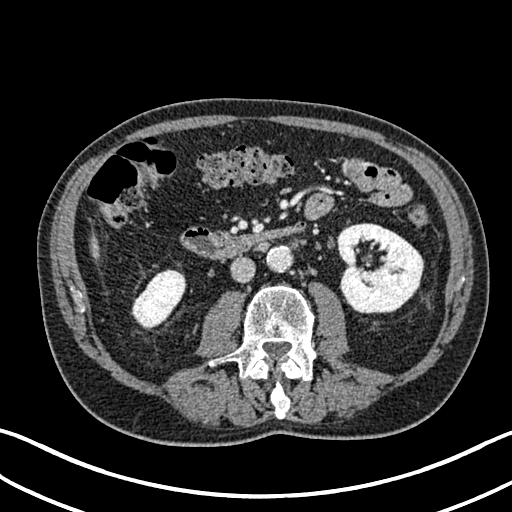
CT image
Annotated regions:
• kidney: 133, 270, 184, 326; 338, 224, 422, 312
• liver: 91, 236, 99, 259